512x512 px, CT image, Abdomen
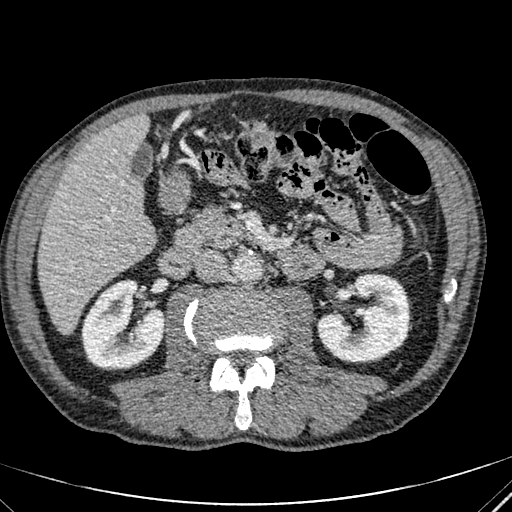

2 kidney regions are bounded by box(83, 281, 163, 367); box(319, 275, 408, 361). The liver is at box(38, 114, 153, 334).